Slice 46/56; CT slice; Image width 487 mm; Liver
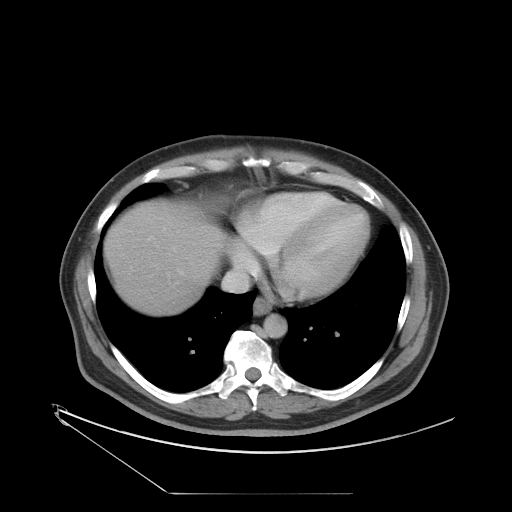

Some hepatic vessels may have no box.
Annotated regions:
• hepatic vessel: [x1=174, y1=246, x2=176, y2=251], [x1=234, y1=251, x2=240, y2=257], [x1=167, y1=272, x2=168, y2=274], [x1=131, y1=267, x2=132, y2=270], [x1=211, y1=250, x2=213, y2=253], [x1=147, y1=236, x2=154, y2=241], [x1=224, y1=275, x2=246, y2=291], [x1=178, y1=270, x2=183, y2=274], [x1=207, y1=244, x2=221, y2=246]